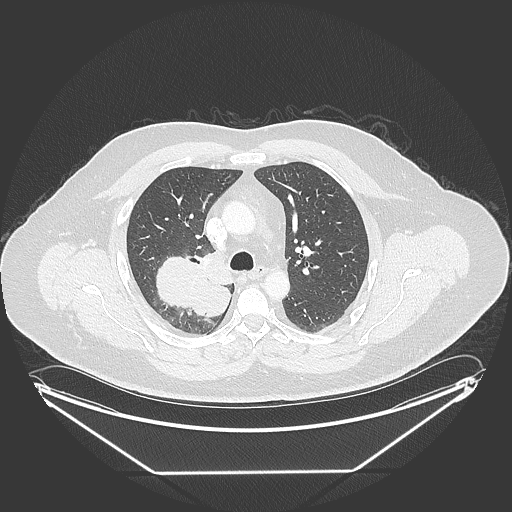 CT image. Chest.
The lung tumor is bounded by {"x1": 157, "y1": 250, "x2": 233, "y2": 322}.